Image size 512x512. Computed tomography. Slice index 70.

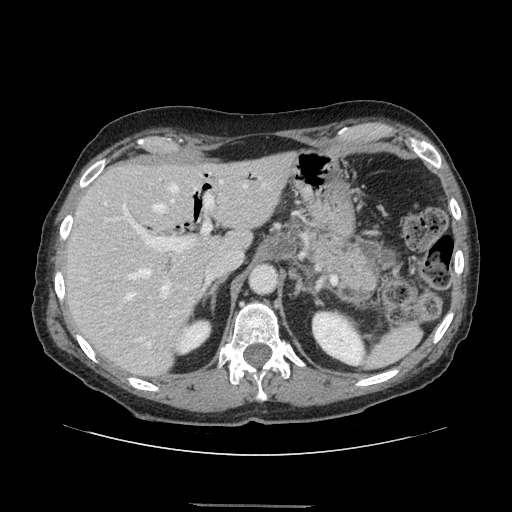

Annotated regions:
• pancreas: 305,230,373,293